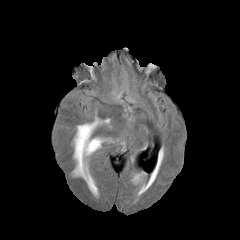
FLAIR MRI.
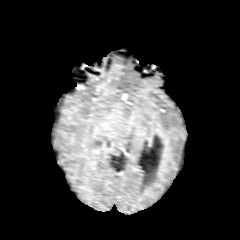
T1-weighted magnetic resonance of the same slice.
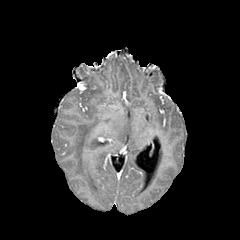
Same slice, post-contrast T1-weighted MR image.
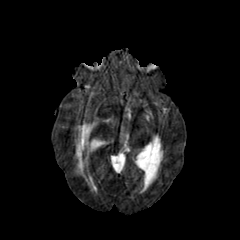
T2-weighted MRI.
edema: 74, 118, 102, 194